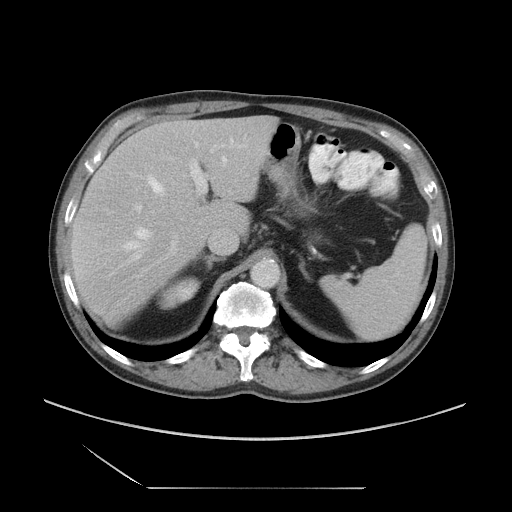 CT scan slice | Abdomen
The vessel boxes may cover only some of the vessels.
Principal 15 of 17 hepatic vessel regions: bounding box x1=211 y1=149 x2=213 y2=151, x1=221 y1=144 x2=224 y2=146, x1=136 y1=228 x2=151 y2=238, x1=190 y1=159 x2=205 y2=191, x1=134 y1=204 x2=141 y2=211, x1=148 y1=175 x2=163 y2=195, x1=212 y1=225 x2=238 y2=240, x1=130 y1=173 x2=135 y2=175, x1=171 y1=242 x2=175 y2=249, x1=222 y1=157 x2=226 y2=166, x1=174 y1=234 x2=176 y2=237, x1=124 y1=241 x2=141 y2=259, x1=230 y1=139 x2=246 y2=147, x1=195 y1=142 x2=198 y2=146, x1=244 y1=135 x2=245 y2=138.
Liver tumor: bounding box x1=108 y1=249 x2=127 y2=267.